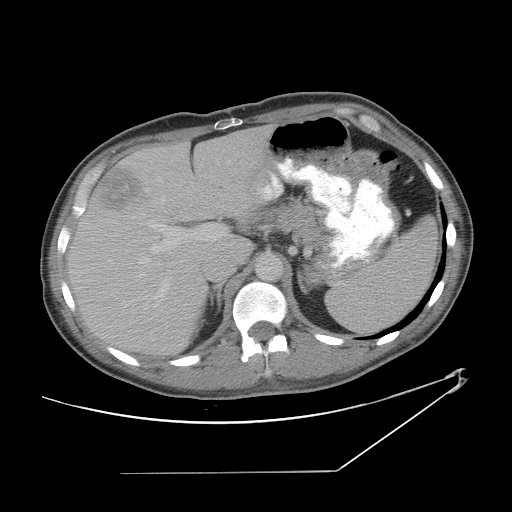
Computed tomography. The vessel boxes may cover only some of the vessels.
The liver tumor lies within 94 168 144 213. 9 hepatic vessel regions appear at 140 274 145 276, 147 298 162 309, 154 194 165 205, 228 161 231 164, 201 164 203 166, 152 175 163 182, 149 221 225 252, 139 257 150 263, 157 278 170 299.